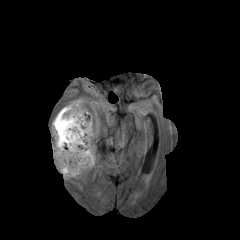
FLAIR magnetic resonance.
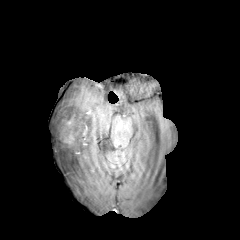
T1-weighted magnetic resonance.
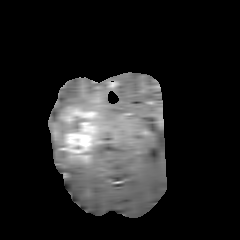
Post-contrast T1-weighted MR image.
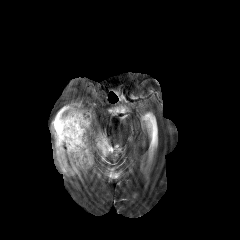
T2-weighted MR image of the same slice.
Head
Non-enhancing tumor core = bbox(53, 112, 63, 126); bbox(54, 140, 66, 165).
Edema = bbox(50, 98, 88, 136); bbox(52, 142, 95, 178).
Enhancing tumor = bbox(52, 107, 96, 161).